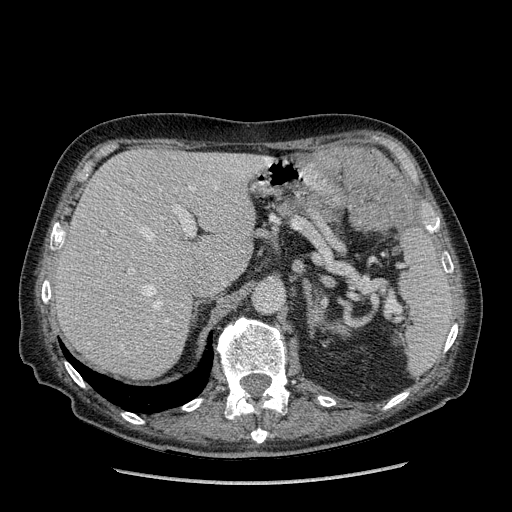
CT slice

Segmented structures:
- liver: 56, 150, 259, 378